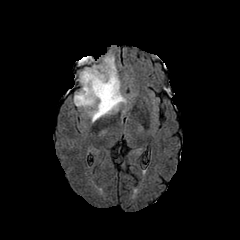
FLAIR magnetic resonance.
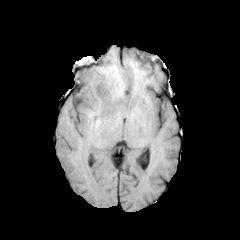
T1-weighted magnetic resonance.
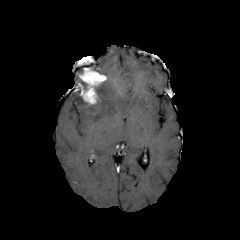
Same slice, post-contrast T1-weighted MRI.
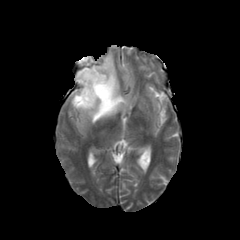
T2-weighted magnetic resonance of the same slice.
Brain
Edema: bounding box bbox=[73, 53, 127, 122].
Enhancing tumor: bounding box bbox=[77, 60, 108, 106].